CT image | Abdomen

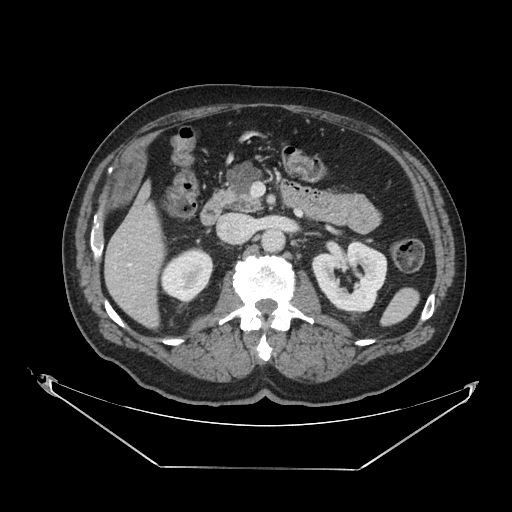

pancreas:
  - {"x1": 214, "y1": 161, "x2": 266, "y2": 214}
pancreatic_tumor:
  - {"x1": 230, "y1": 162, "x2": 259, "y2": 193}